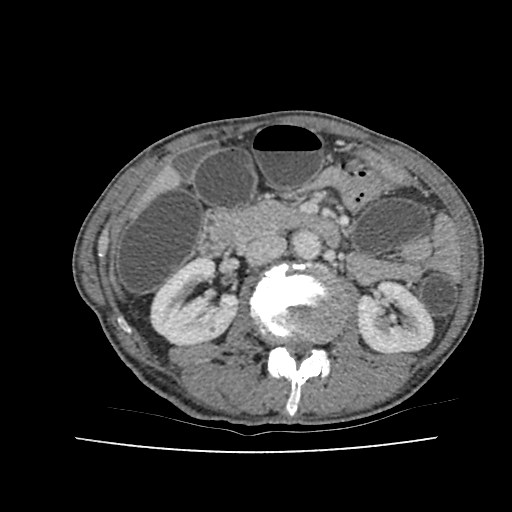

CT scan slice. Liver: (145, 173, 174, 201).
Kidney: (359, 283, 432, 352), (152, 259, 237, 344).